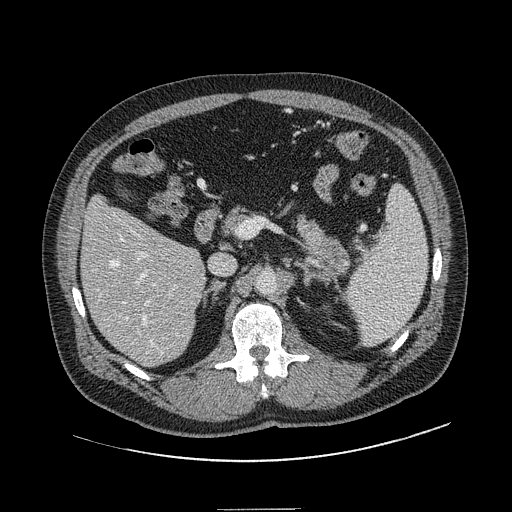

Computed tomography | Abdomen
Pancreas = box=[223, 208, 250, 234]; box=[296, 217, 349, 275].
Pancreatic tumor = box=[316, 242, 341, 272].